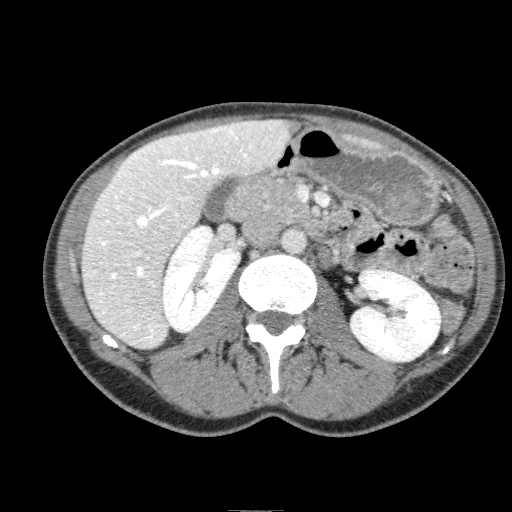
Abdomen; CT scan slice; 512x512 px
{
  "kidney": [
    "[x1=351, y1=270, x2=440, y2=361]",
    "[x1=162, y1=226, x2=239, y2=331]"
  ],
  "focal_liver_lesion": [
    "[x1=283, y1=120, x2=299, y2=135]"
  ],
  "liver": [
    "[x1=81, y1=119, x2=291, y2=349]",
    "[x1=341, y1=134, x2=387, y2=149]"
  ]
}